CT. Abdomen. Slice 57/89.
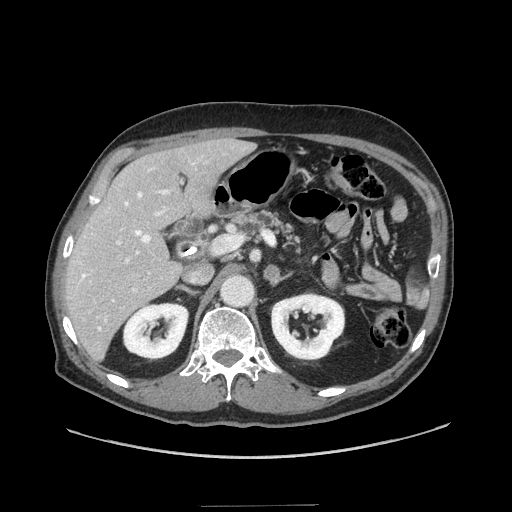
{
  "pancreas": [
    "250, 212, 299, 252"
  ]
}